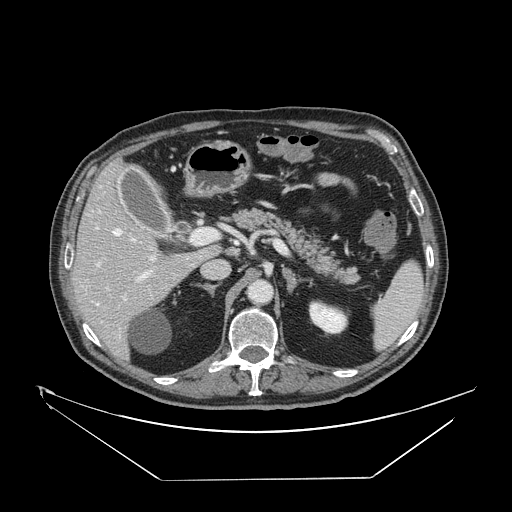

Abdomen, CT image

The pancreas is located at rect(219, 206, 361, 287).